Computed tomography, Liver

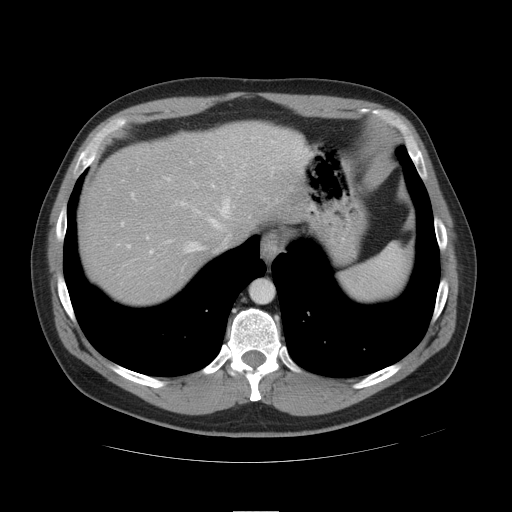

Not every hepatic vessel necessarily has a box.
Findings:
• hepatic vessel: 219 156 221 158, 182 203 186 204, 131 193 132 196, 210 219 220 227, 220 199 228 217, 150 250 152 253, 188 242 201 250, 147 236 148 238